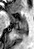 MR. Hippocampus.

Posterior hippocampus — (left=13, top=24, right=27, bottom=34).
Anterior hippocampus — (left=19, top=20, right=26, bottom=23), (left=8, top=13, right=16, bottom=22).